CT image. Image size 512x512. Field of view 400 mm wide, 0.80 mm slice spacing. Slice 106/836. 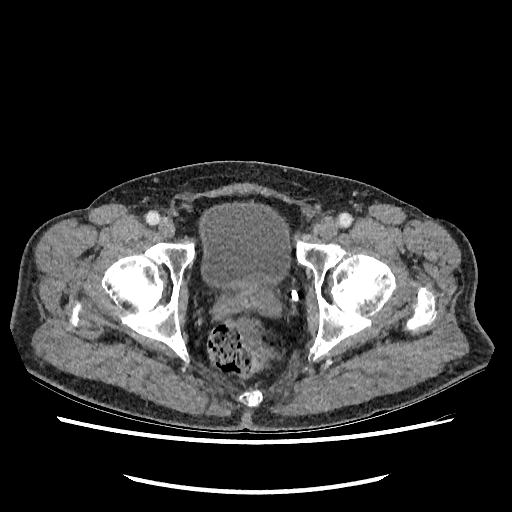

Urinary bladder = <box>199,202,290,296</box>.